FLAIR MR.
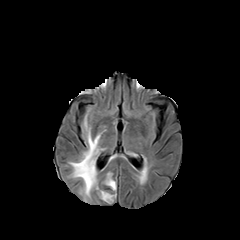
T1-weighted MRI.
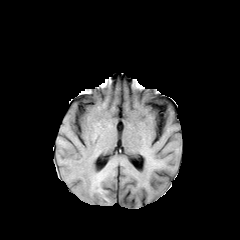
Post-contrast T1-weighted MRI.
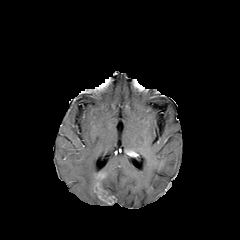
T2-weighted MR image.
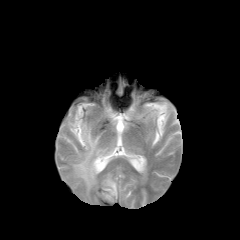
Brain
The edema appears at (69,117,116,203).